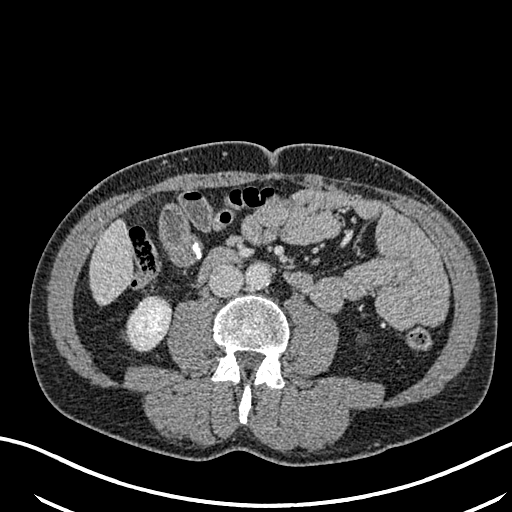 Abdomen; CT image

Segmented structures:
• kidney: (left=128, top=297, right=170, bottom=349)
• liver: (left=91, top=220, right=132, bottom=304)